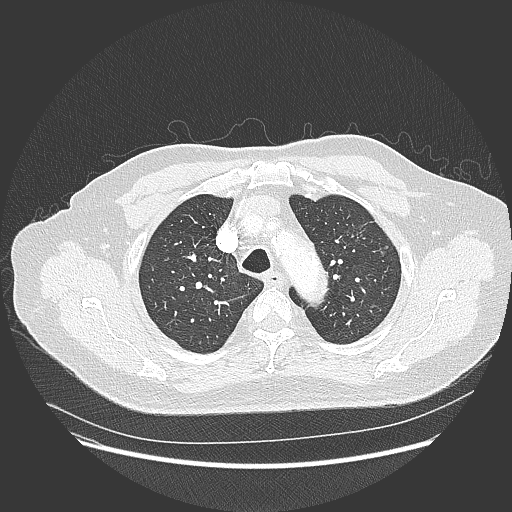
512x512 | Computed tomography
lung tumor: x1=379, y1=243, x2=389, y2=256; x1=344, y1=224, x2=366, y2=244